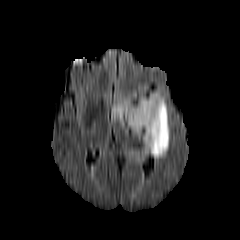
FLAIR magnetic resonance.
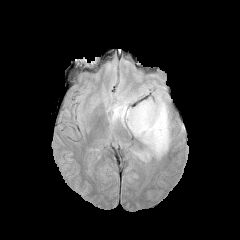
T1-weighted magnetic resonance of the same slice.
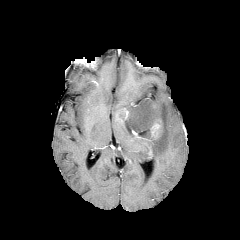
Post-contrast T1-weighted MR image of the same slice.
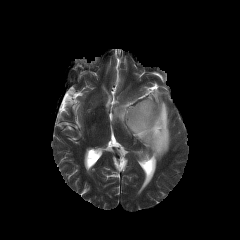
Same slice, T2-weighted MR image.
Image size 240x240.
Findings:
* enhancing tumor: bbox(151, 119, 161, 134)
* edema: bbox(111, 86, 169, 160)